CT slice | 512x512
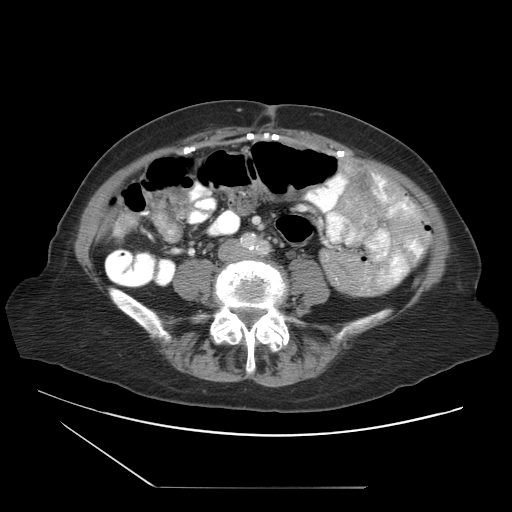

colon tumor: [150,187,186,226]